FLAIR MR.
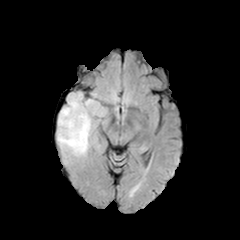
T1-weighted MRI.
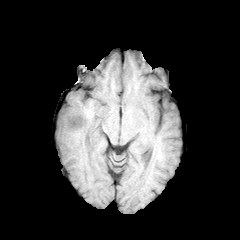
Post-contrast T1-weighted MR.
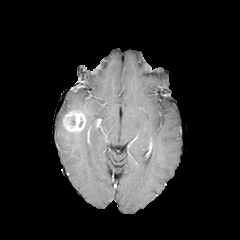
T2-weighted MRI.
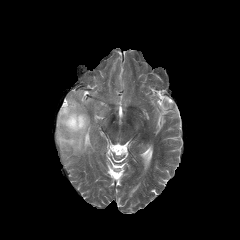
Brain
- edema: <box>90,90,99,97</box>, <box>56,91,107,166</box>
- enhancing tumor: <box>62,109,86,133</box>